CT slice | Slice 282/826
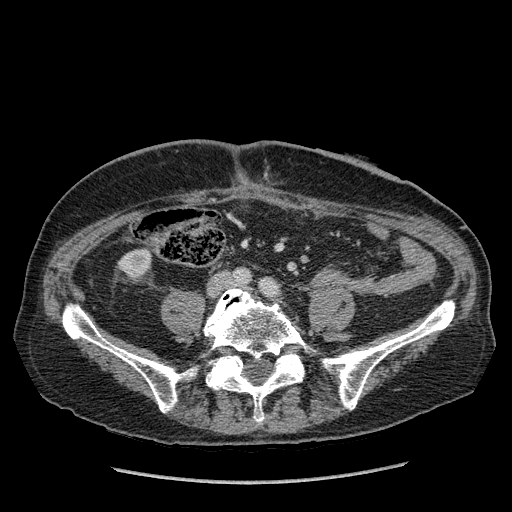
Kidney at 118 249 150 277.